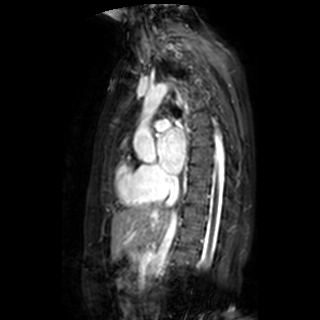 MRI | 320x320 px | Cardiac
{
  "left_atrium": [
    "<box>157,128,185,173</box>"
  ]
}